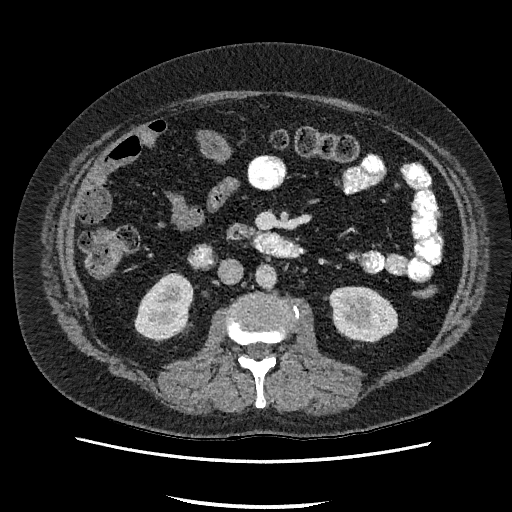
CT scan slice | Abdomen
Kidney: bounding box bbox=[330, 287, 396, 341]; bbox=[136, 275, 192, 338].